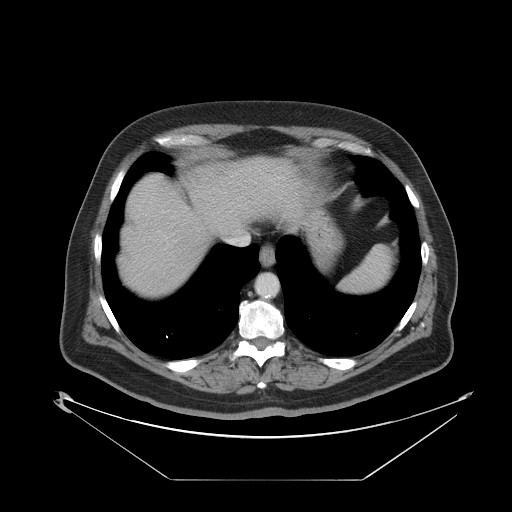 CT image.

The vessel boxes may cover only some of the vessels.
The hepatic vessel is bounded by {"x1": 232, "y1": 236, "x2": 248, "y2": 244}.